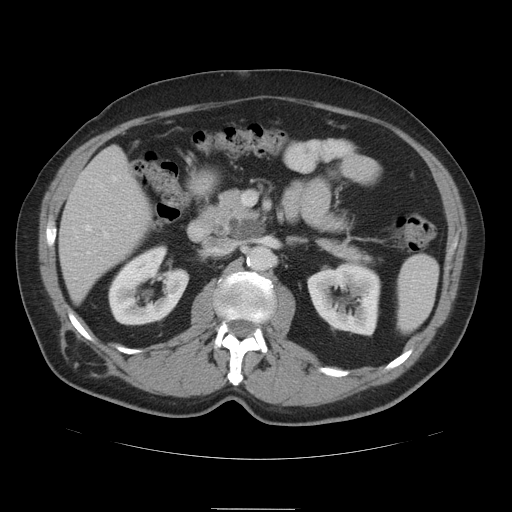

Abdomen, CT slice
pancreas:
  - box=[204, 189, 264, 240]
  - box=[317, 237, 372, 263]
pancreatic_tumor:
  - box=[229, 218, 263, 239]